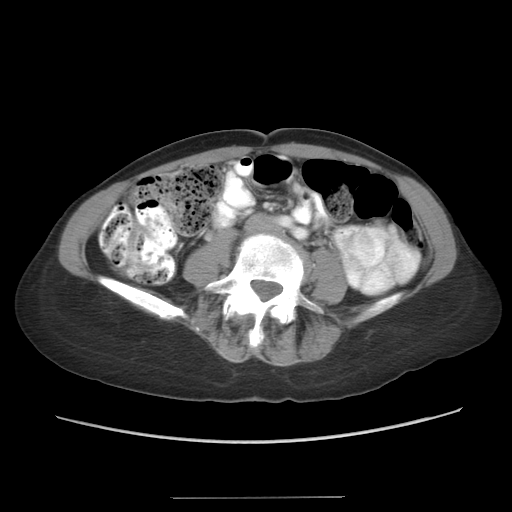 CT

colon_tumor:
  - (117, 216, 154, 275)